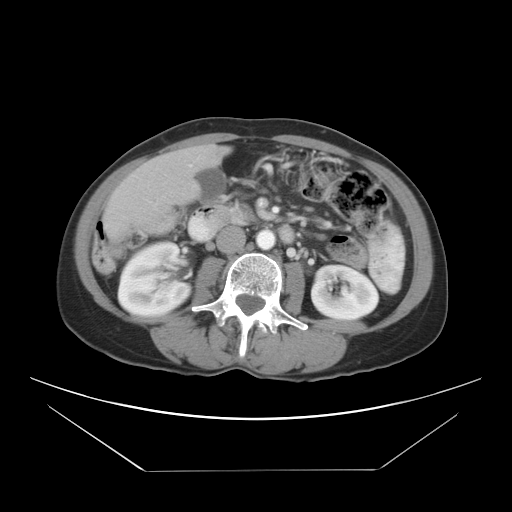 Abdomen | Image size 512x512 | CT scan slice
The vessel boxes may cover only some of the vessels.
Hepatic vessel at (left=108, top=209, right=111, bottom=211), (left=146, top=199, right=148, bottom=201), (left=121, top=215, right=127, bottom=218), (left=190, top=165, right=191, bottom=167), (left=105, top=222, right=117, bottom=232), (left=188, top=164, right=190, bottom=166), (left=153, top=202, right=156, bottom=207).